CT. Slice index 524.
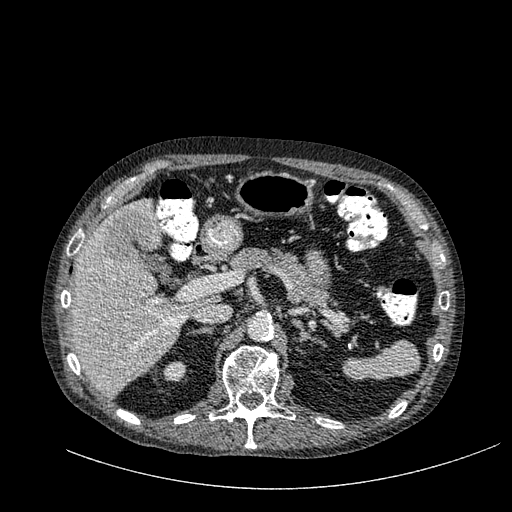
<segmentation>
  <liver>[x1=71, y1=200, x2=215, y2=396]</liver>
  <hepatic_lesion>[x1=105, y1=211, x2=152, y2=265]</hepatic_lesion>
  <kidney>[x1=163, y1=361, x2=186, y2=381]</kidney>
</segmentation>